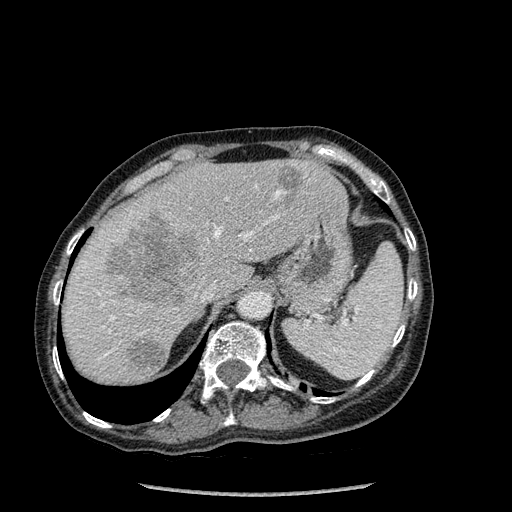

CT. Image size 512x512. The liver is bounded by l=63, t=159, r=345, b=385. 13 bone regions appear at l=66, t=231, r=82, b=254; l=200, t=321, r=294, b=402; l=224, t=412, r=234, b=425; l=53, t=280, r=62, b=305; l=310, t=397, r=335, b=403; l=390, t=325, r=404, b=346; l=53, t=346, r=63, b=378; l=407, t=279, r=417, b=300; l=404, t=228, r=415, b=250; l=153, t=409, r=170, b=422; l=370, t=179, r=390, b=203; l=356, t=369, r=374, b=386; l=83, t=412, r=111, b=428. 2 lung regions appear at l=289, t=380, r=327, b=395; l=57, t=335, r=201, b=424. 3 focal liver lesion regions are located at l=107, t=212, r=199, b=306; l=127, t=336, r=164, b=374; l=278, t=167, r=300, b=208.